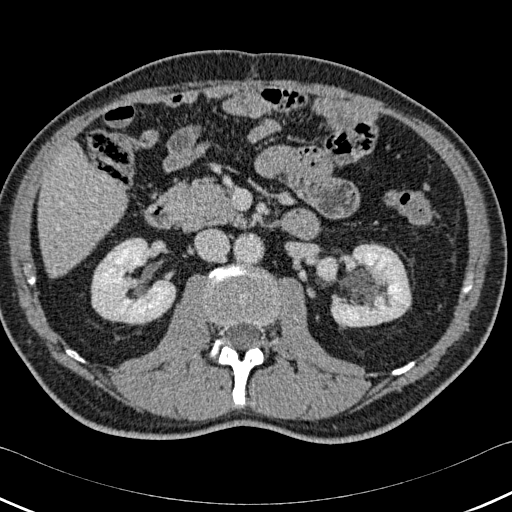

512x512. CT slice. 5 bone regions appear at [392,362,413,374], [211,340,223,356], [66,350,84,361], [219,346,263,405], [206,265,278,325]. 3 kidney regions are located at [92,239,175,322], [317,258,336,280], [331,245,410,326]. The liver is at [38,146,126,272].